Computed tomography, 512x512 px

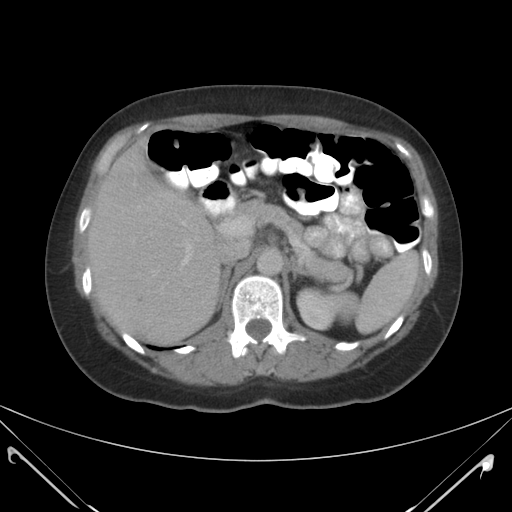
* spleen: (334, 251, 418, 331)